512x512. Liver. CT image. 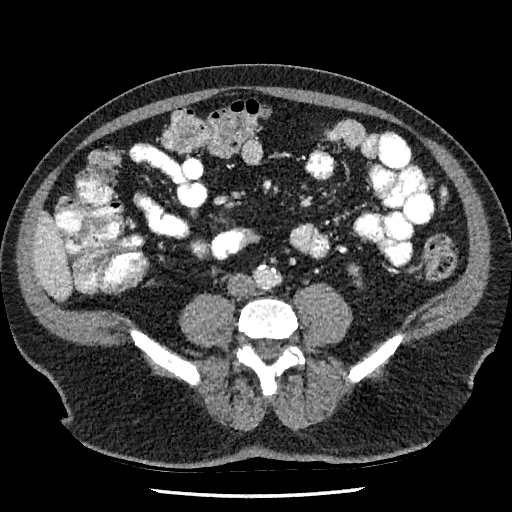

* liver: (left=34, top=212, right=71, bottom=298)